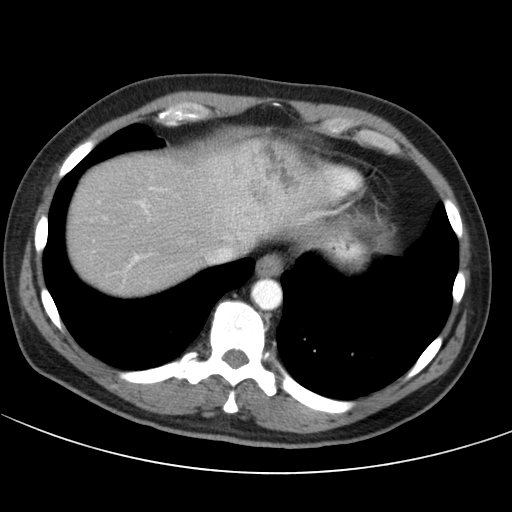

CT slice.

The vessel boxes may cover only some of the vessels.
Findings:
• hepatic vessel: bbox(138, 201, 145, 210); bbox(206, 244, 234, 261)
• liver tumor: bbox(265, 144, 294, 186)